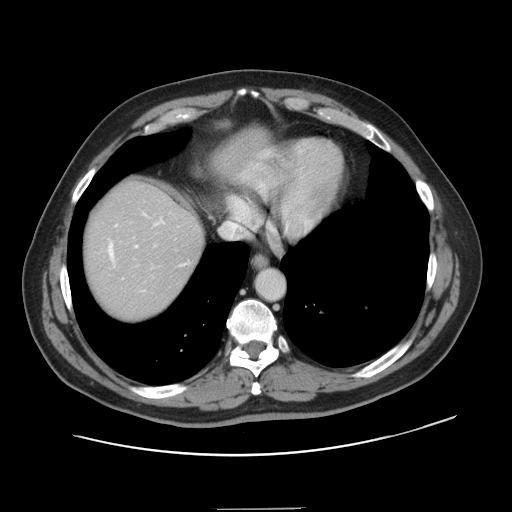
CT scan slice; Abdomen

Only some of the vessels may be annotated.
hepatic_vessel:
  - <bbox>160, 218, 163, 222</bbox>
  - <bbox>135, 246, 136, 247</bbox>
  - <bbox>108, 245, 112, 256</bbox>
  - <bbox>154, 223, 156, 225</bbox>